Slice 44/66. CT scan slice.

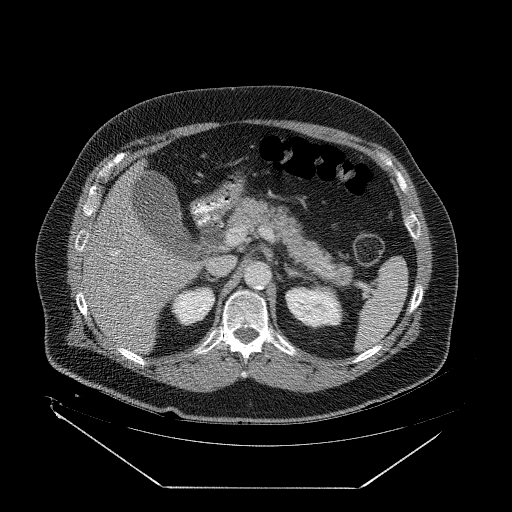
pancreas: [227, 197, 364, 288]